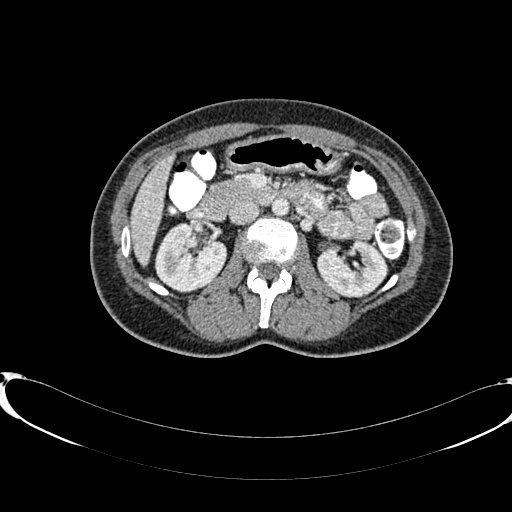

Image size 512x512; CT
The liver is located at 130,153,174,265. 2 kidney regions appear at 318,243,385,295; 157,225,225,290.